Field of view 240x240 mm | Image size 240x240
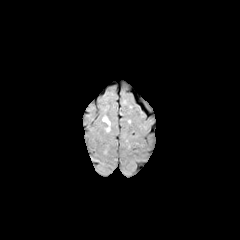
FLAIR MRI.
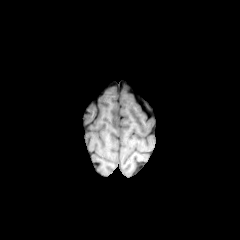
Same slice, T1-weighted magnetic resonance.
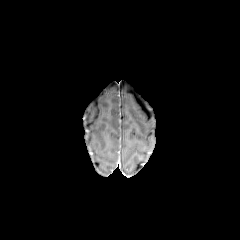
Post-contrast T1-weighted MR image.
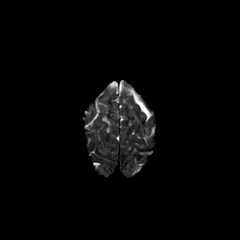
Same slice, T2-weighted MR image.
edema: (left=102, top=116, right=110, bottom=125)